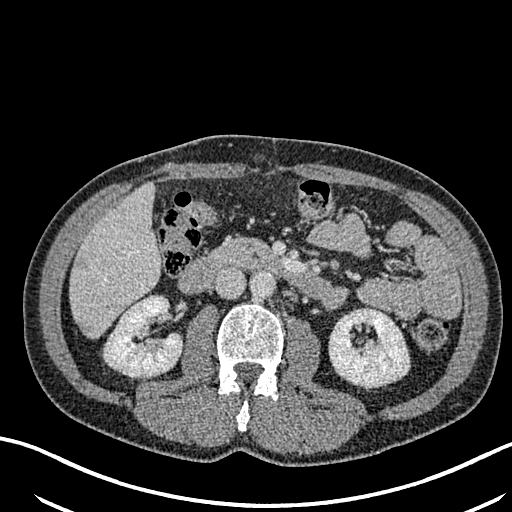

CT | 512x512 px

2 kidney regions appear at [329,309,408,386], [105,297,181,376]. 2 focal liver lesion regions are located at [74,256,87,268], [76,319,93,335]. The liver is at [70,183,158,337].